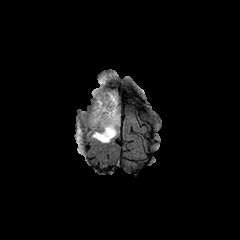
FLAIR magnetic resonance.
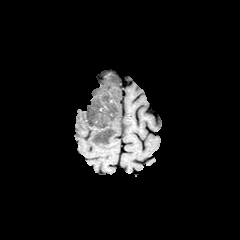
Same slice, T1-weighted magnetic resonance.
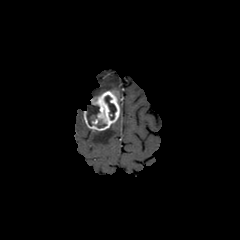
Post-contrast T1-weighted MR of the same slice.
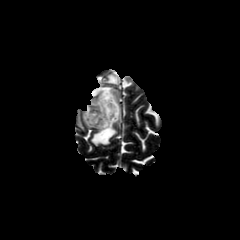
T2-weighted MRI of the same slice.
Head. 240x240 px.
* edema: rect(92, 87, 109, 96); rect(91, 117, 120, 144); rect(102, 74, 115, 82)
* non-enhancing tumor core: rect(105, 96, 115, 119); rect(87, 105, 99, 125)
* enhancing tumor: rect(83, 90, 120, 130)